Liver, CT image, 512x512 px

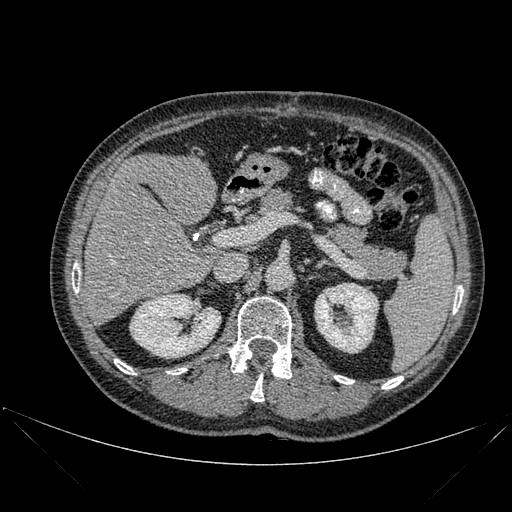

8 bone regions are located at [x1=334, y1=375, x2=353, y2=384], [x1=114, y1=359, x2=135, y2=374], [x1=382, y1=376, x2=403, y2=388], [x1=167, y1=368, x2=186, y2=374], [x1=228, y1=297, x2=291, y2=378], [x1=250, y1=374, x2=263, y2=401], [x1=453, y1=287, x2=463, y2=313], [x1=72, y1=263, x2=79, y2=292]. 2 kidney regions appear at [x1=315, y1=283, x2=378, y2=352], [x1=129, y1=294, x2=220, y2=358]. The liver is at [x1=84, y1=153, x2=217, y2=324].